CT slice. Abdomen. 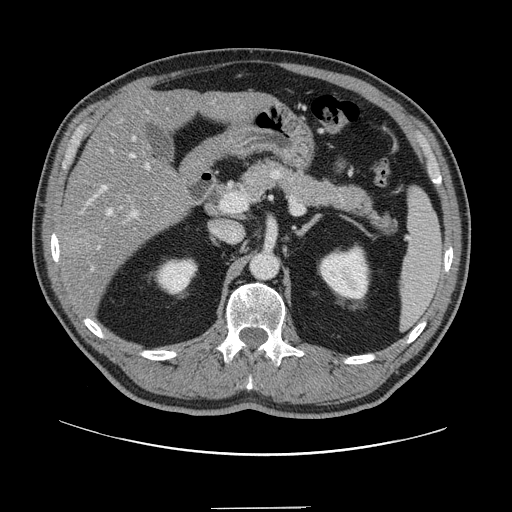 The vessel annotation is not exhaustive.
<segmentation>
  <liver_tumor>box=[65, 233, 95, 257]</liver_tumor>
  <hepatic_vessel>box=[145, 164, 149, 169]; box=[107, 209, 112, 215]; box=[133, 137, 135, 140]; box=[131, 154, 135, 157]; box=[98, 247, 100, 248]; box=[86, 186, 106, 206]; box=[131, 211, 137, 217]</hepatic_vessel>
</segmentation>